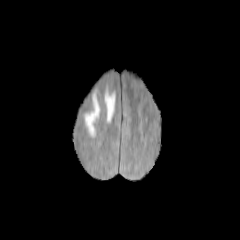
FLAIR MRI.
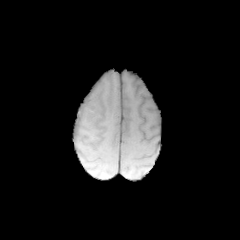
T1-weighted magnetic resonance.
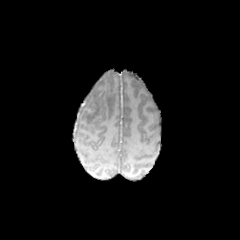
Post-contrast T1-weighted MR image of the same slice.
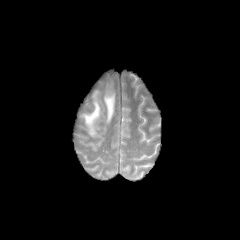
T2-weighted magnetic resonance.
Edema: bounding box x1=103, y1=88, x2=115, y2=123; x1=81, y1=92, x2=100, y2=137.